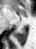 Image size 36x49. Magnetic resonance. The posterior hippocampus lies within 16:28:26:43.